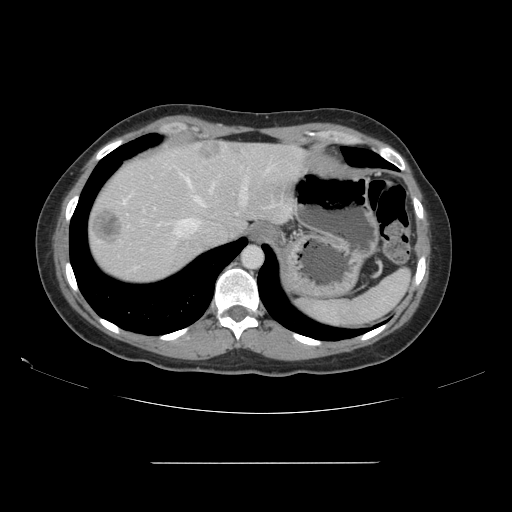 CT image

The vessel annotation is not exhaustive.
2 liver tumor regions are located at 199,145,220,159; 93,210,122,243. 8 hepatic vessel regions are located at 194,195,203,205; 134,267,135,268; 122,193,132,204; 179,171,191,186; 173,218,198,236; 156,224,159,225; 209,183,213,193; 241,180,247,203.